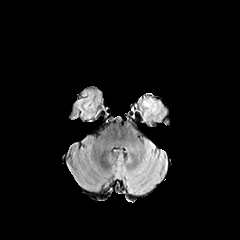
FLAIR magnetic resonance.
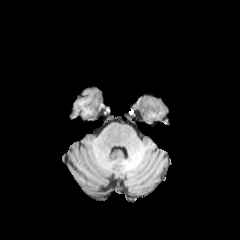
Same slice, T1-weighted MR image.
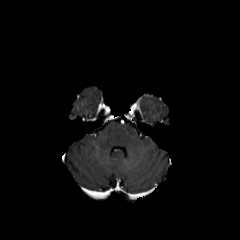
Post-contrast T1-weighted MRI of the same slice.
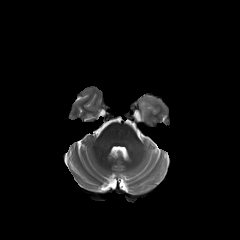
Same slice, T2-weighted MR.
Head.
The edema is at bbox(139, 96, 160, 121).